FLAIR MR.
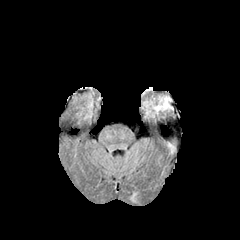
T1-weighted MR.
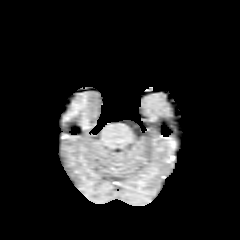
Post-contrast T1-weighted magnetic resonance.
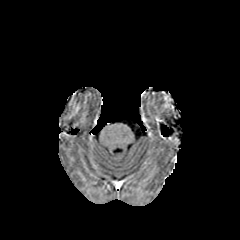
T2-weighted magnetic resonance.
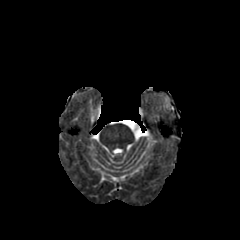
Image size 240x240
- enhancing tumor: region(161, 95, 173, 110)